FLAIR MRI.
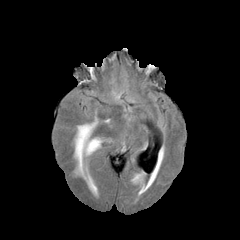
T1-weighted MR image.
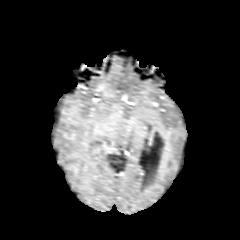
Post-contrast T1-weighted MR image.
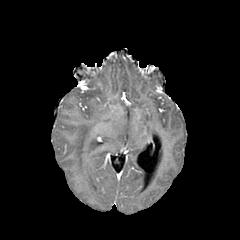
T2-weighted MR.
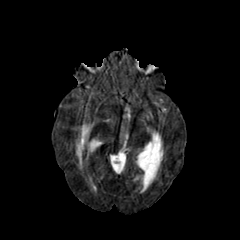
Brain
Segmented structures:
- edema: x1=88 y1=176 x2=96 y2=193, x1=75 y1=122 x2=97 y2=173, x1=85 y1=139 x2=100 y2=154